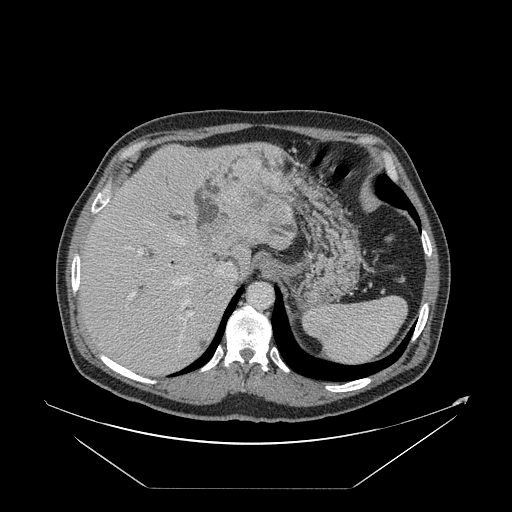
CT slice; Image size 512x512; Abdomen
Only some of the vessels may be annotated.
hepatic_vessel:
  - {"x1": 180, "y1": 317, "x2": 186, "y2": 322}
  - {"x1": 212, "y1": 179, "x2": 217, "y2": 184}
  - {"x1": 171, "y1": 276, "x2": 192, "y2": 288}
  - {"x1": 127, "y1": 248, "x2": 131, "y2": 248}
  - {"x1": 214, "y1": 262, "x2": 236, "y2": 280}
  - {"x1": 126, "y1": 308, "x2": 127, "y2": 311}
  - {"x1": 127, "y1": 292, "x2": 134, "y2": 300}
  - {"x1": 182, "y1": 221, "x2": 184, "y2": 223}
  - {"x1": 181, "y1": 295, "x2": 190, "y2": 308}
  - {"x1": 180, "y1": 333, "x2": 181, "y2": 336}
  - {"x1": 169, "y1": 231, "x2": 186, "y2": 244}
  - {"x1": 136, "y1": 249, "x2": 142, "y2": 255}
  - {"x1": 186, "y1": 311, "x2": 193, "y2": 315}
liver_tumor:
  - {"x1": 200, "y1": 205, "x2": 228, "y2": 235}